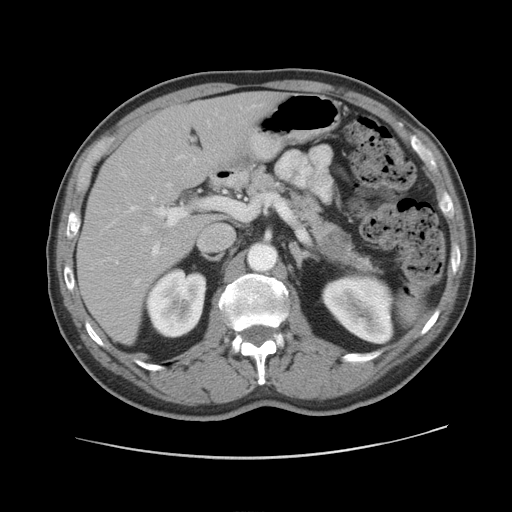

CT image. Findings:
• pancreas: 248, 165, 373, 269
• pancreatic tumor: 323, 232, 347, 260